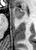

Magnetic resonance
The anterior hippocampus is bounded by (13,7,24,18).